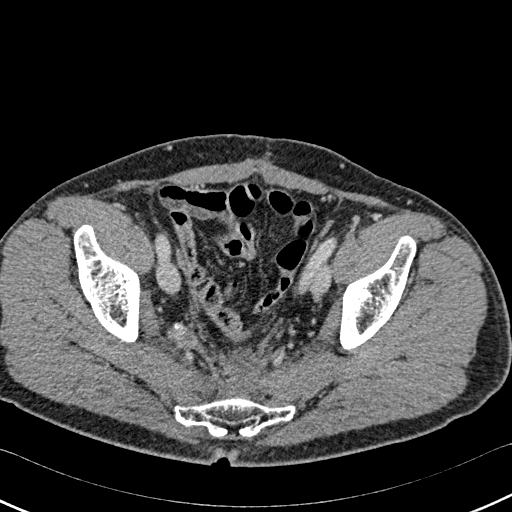 512x512 px | CT slice
3 bone regions are bounded by (175, 398, 294, 439), (74, 225, 139, 341), (340, 236, 415, 348).